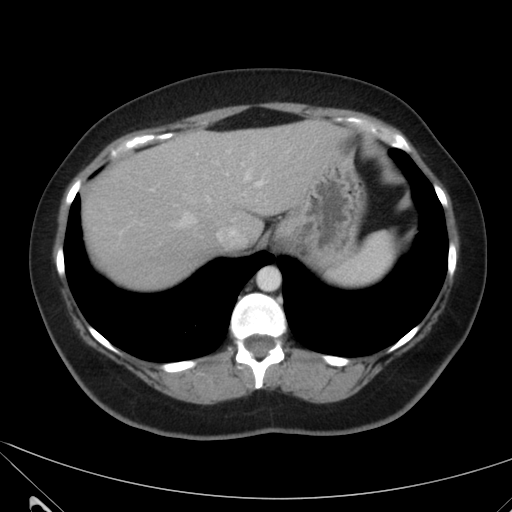

Computed tomography
- liver: [x1=83, y1=120, x2=350, y2=288]